Brain
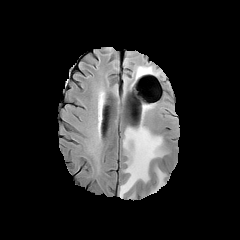
FLAIR magnetic resonance.
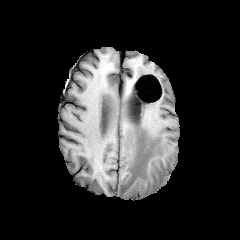
T1-weighted MRI.
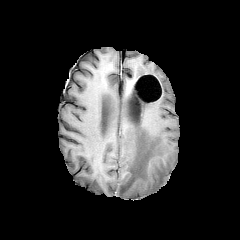
Post-contrast T1-weighted magnetic resonance.
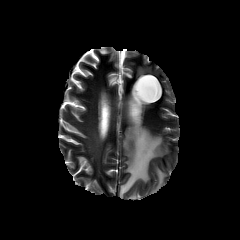
T2-weighted MR image.
Annotated regions:
- edema: (156, 168, 165, 187), (136, 67, 151, 76), (120, 120, 165, 197)